FLAIR MR.
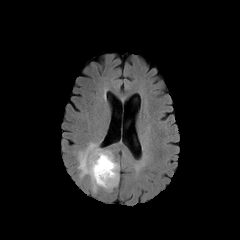
T1-weighted MRI.
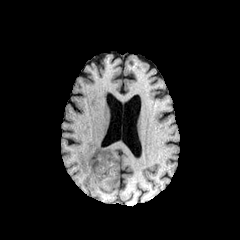
Post-contrast T1-weighted magnetic resonance.
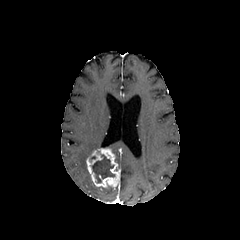
T2-weighted magnetic resonance.
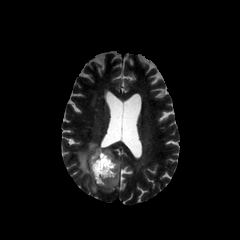
The enhancing tumor is located at (left=86, top=148, right=119, bottom=188). 2 edema regions are bounded by (left=90, top=178, right=98, bottom=192), (left=74, top=142, right=98, bottom=178). The non-enhancing tumor core is at (left=91, top=153, right=115, bottom=183).